FLAIR MRI.
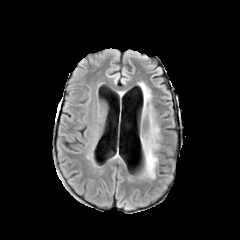
T1-weighted MR image.
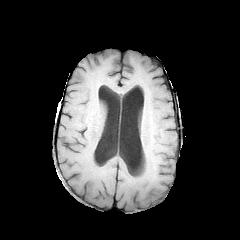
Post-contrast T1-weighted magnetic resonance.
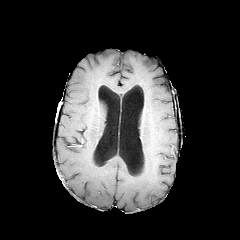
T2-weighted magnetic resonance.
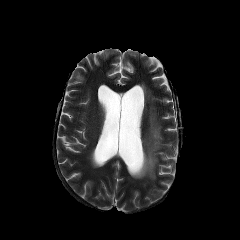
240x240 px, Head
edema:
  - l=140, t=112, r=159, b=178
  - l=142, t=84, r=151, b=99